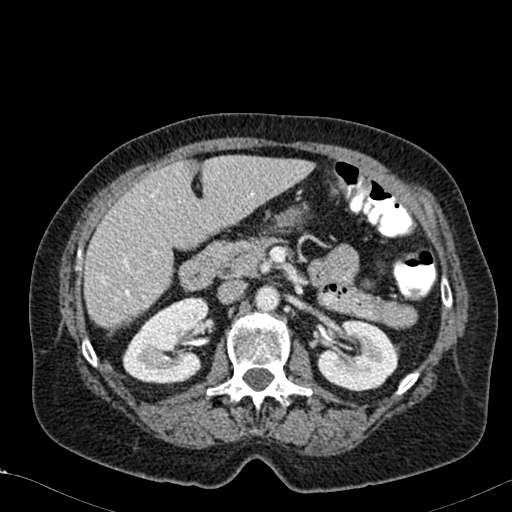

CT slice | Abdomen | 512x512
kidney: (left=318, top=321, right=396, bottom=390), (left=124, top=298, right=212, bottom=382) | liver: (left=85, top=157, right=314, bottom=326)